Pelvis, CT 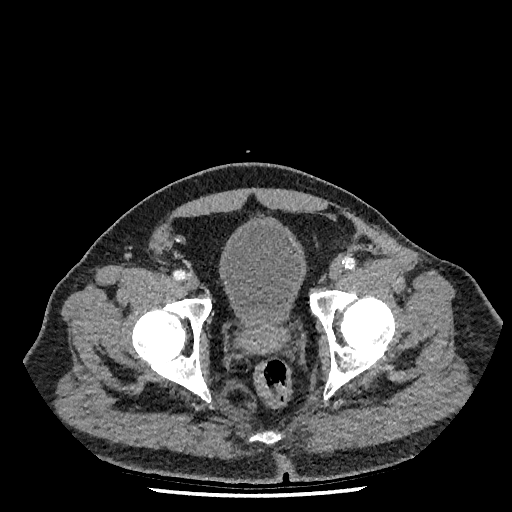
<segmentation>
  <urinary_bladder>[x1=218, y1=220, x2=307, y2=324]</urinary_bladder>
</segmentation>